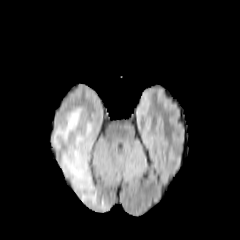
FLAIR magnetic resonance.
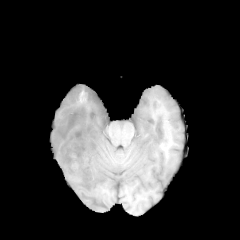
Same slice, T1-weighted magnetic resonance.
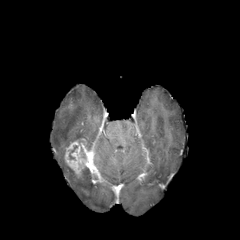
Post-contrast T1-weighted MR.
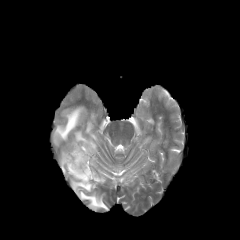
T2-weighted MR image of the same slice.
edema: 53 106 85 149, 60 143 106 209 | enhancing tumor: 64 138 90 175